Slice 108 of 155; 240x240
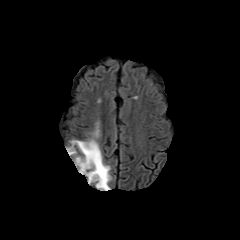
FLAIR MR image.
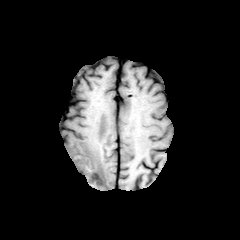
Same slice, T1-weighted MR image.
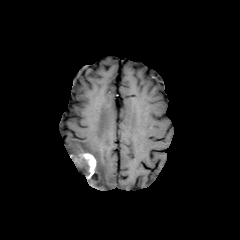
Post-contrast T1-weighted MR image.
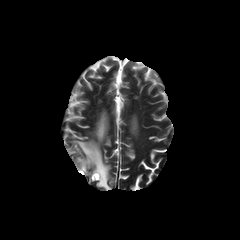
T2-weighted MRI.
Enhancing tumor = bbox(80, 153, 96, 178).
Edema = bbox(67, 138, 111, 189).